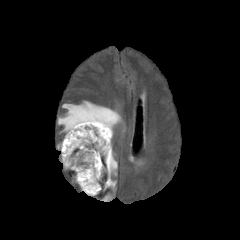
FLAIR MR.
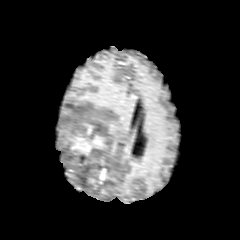
T1-weighted MR.
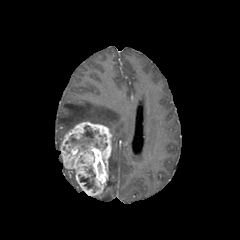
Post-contrast T1-weighted MR.
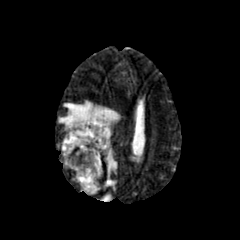
T2-weighted magnetic resonance.
Brain; 240x240
Non-enhancing tumor core at <box>80,178,93,188</box>, <box>71,126,98,145</box>.
Edema at <box>58,101,121,133</box>, <box>107,153,117,190</box>.
Enhancing tumor at <box>60,121,112,195</box>.